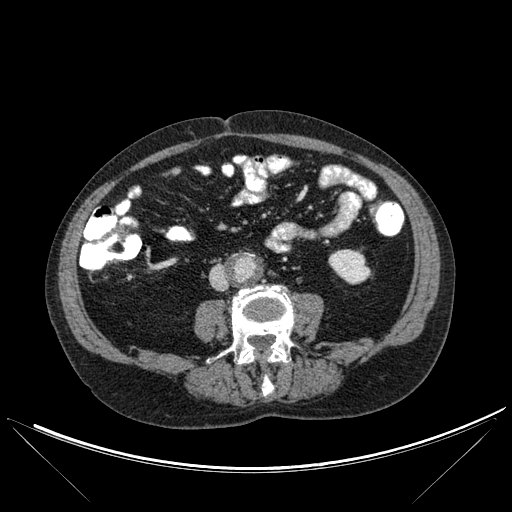
CT slice | 512x512 px
Segmented structures:
- kidney: <box>329,249,369,283</box>
- bone: <box>262,369,273,395</box>, <box>226,285,293,368</box>